Slice 82/135. CT. 512x512. 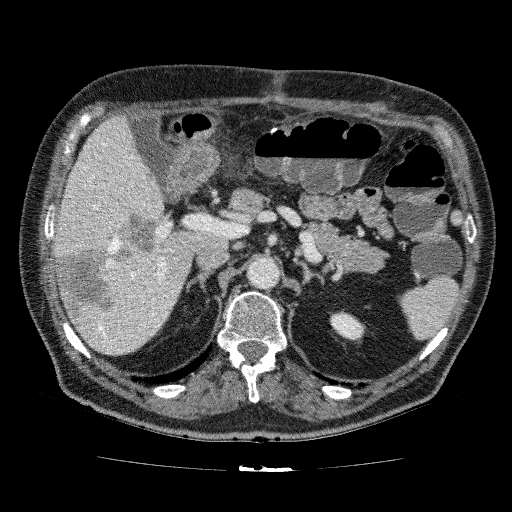
Findings:
- kidney: region(330, 312, 363, 339)
- liver lesion: region(141, 169, 155, 183); region(54, 211, 157, 324)
- liver: region(53, 114, 164, 254); region(73, 229, 229, 355)